FLAIR MR.
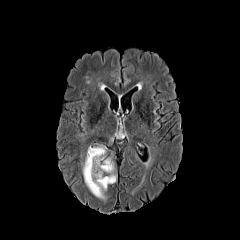
T1-weighted MR image.
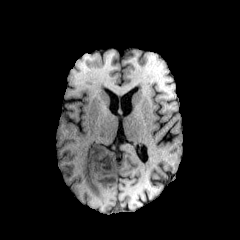
Post-contrast T1-weighted magnetic resonance.
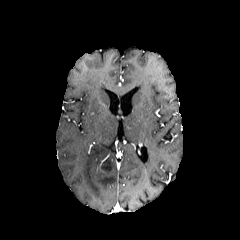
T2-weighted MRI.
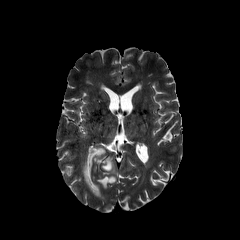
Head; Image size 240x240
Annotated regions:
- non-enhancing tumor core: (93,153,112,170)
- edema: (101,161,115,172), (81,142,117,199)